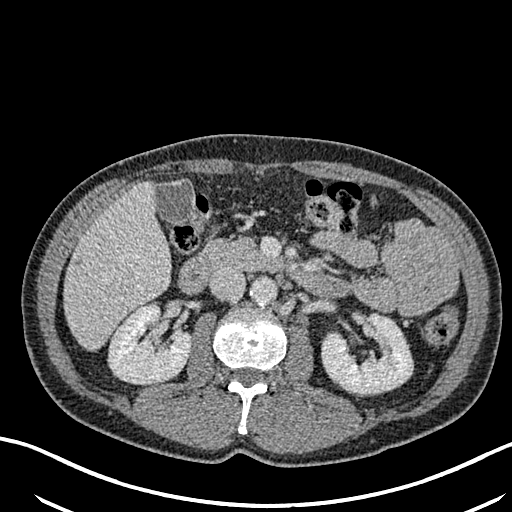

CT image. 512x512 px.
kidney: box(322, 314, 412, 393); box(109, 305, 190, 383) | liver: box(65, 182, 170, 349)